Slice 270/605 | Field of view 434x434 mm | 512x512 | CT slice

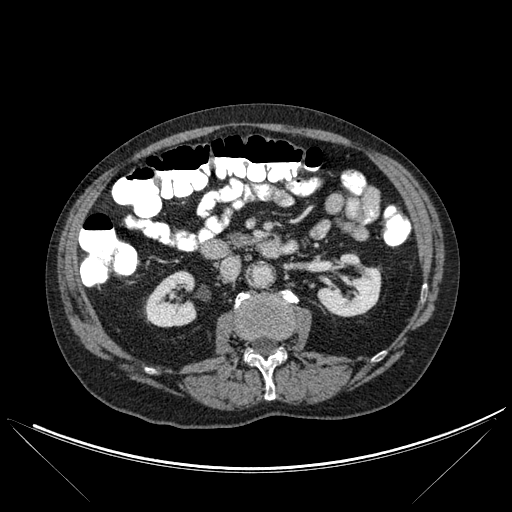

3 kidney regions appear at region(318, 268, 380, 316); region(146, 271, 195, 326); region(341, 254, 359, 266). 2 bone regions are located at region(244, 349, 286, 399); region(235, 290, 297, 338).